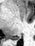

Hippocampus; MRI
{
  "posterior_hippocampus": [
    "[10,36,21,40]"
  ]
}